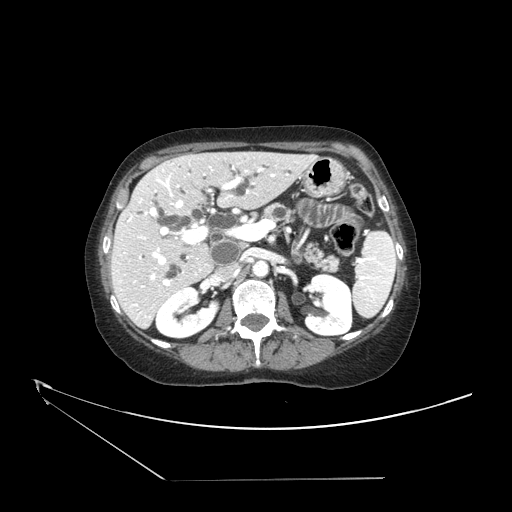 CT scan slice
2 pancreas regions appear at [304,244,338,273], [263,203,293,222].